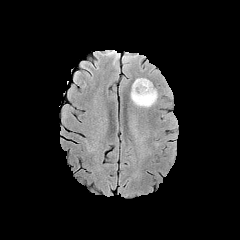
FLAIR MR image.
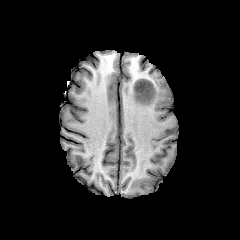
T1-weighted MR image of the same slice.
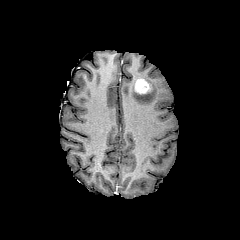
Same slice, post-contrast T1-weighted MRI.
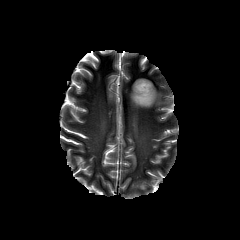
T2-weighted magnetic resonance.
The enhancing tumor is located at (x1=135, y1=78, x2=150, y2=93). The edema is at (x1=131, y1=78, x2=158, y2=107). The non-enhancing tumor core is at (x1=139, y1=83, x2=152, y2=95).